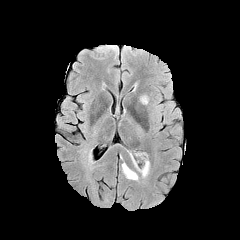
FLAIR magnetic resonance.
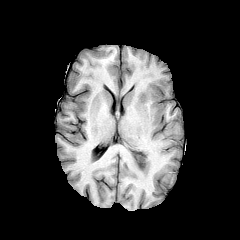
T1-weighted MR of the same slice.
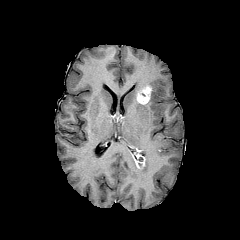
Same slice, post-contrast T1-weighted MR image.
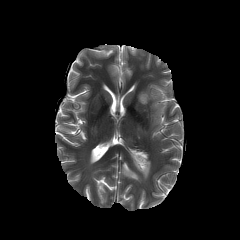
T2-weighted magnetic resonance.
240x240; Head
3 edema regions appear at bbox=[121, 162, 138, 181]; bbox=[151, 85, 167, 97]; bbox=[127, 150, 149, 178]. The enhancing tumor is bounded by bbox=[137, 86, 151, 104].